CT. Slice index 386.

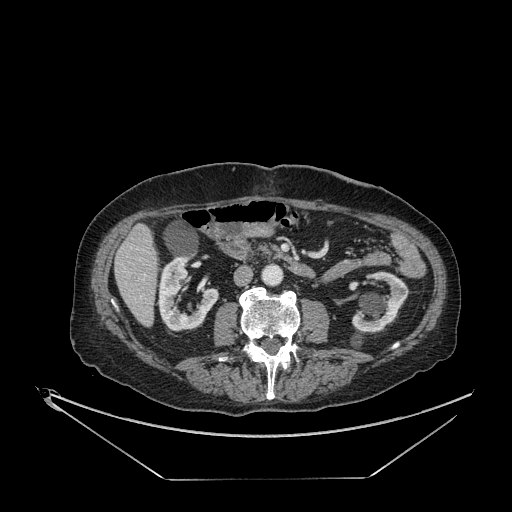 Kidney — 352,272,408,331; 349,282,357,289; 158,257,218,330.
Liver — 114,224,157,326.